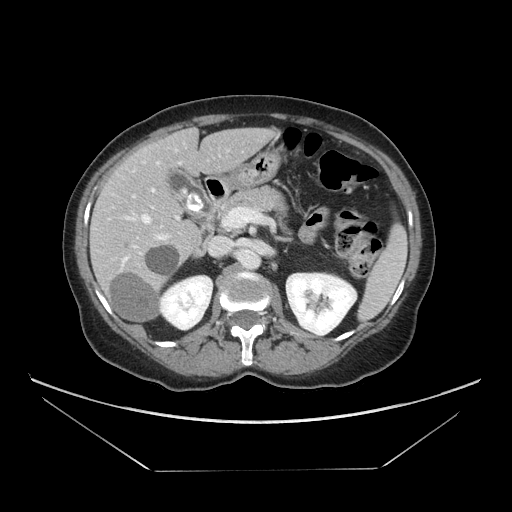
Computed tomography

{
  "pancreas": [
    "region(220, 186, 288, 217)"
  ]
}